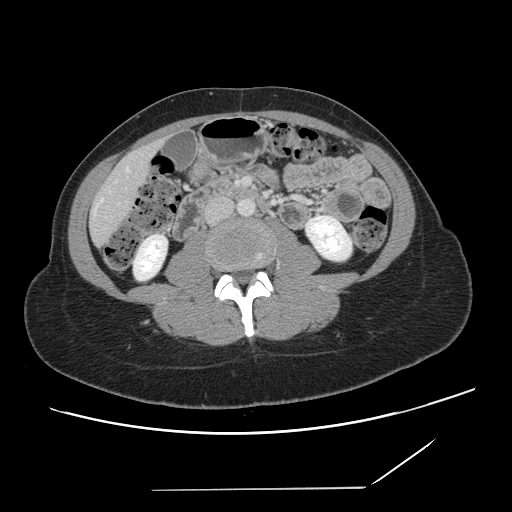 512x512 | Liver | CT scan slice

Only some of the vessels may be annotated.
Hepatic vessel = (127,168,129,171), (94,208,96,215), (100,199,102,201).